FLAIR MR.
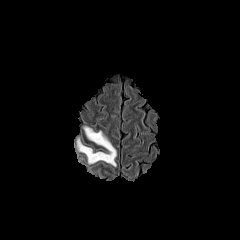
T1-weighted MR image.
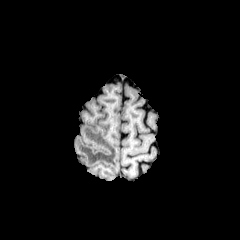
Post-contrast T1-weighted MR image.
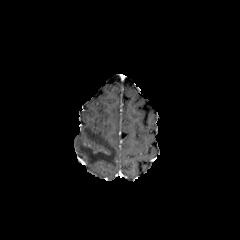
T2-weighted magnetic resonance.
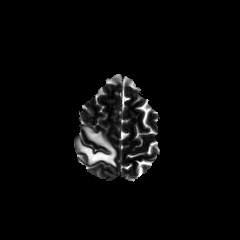
Brain
The edema lies within l=77, t=127, r=116, b=166.